Slice 127/230; Field of view 398 mm wide, 2.00 mm slice spacing; CT scan slice; 512x512 px 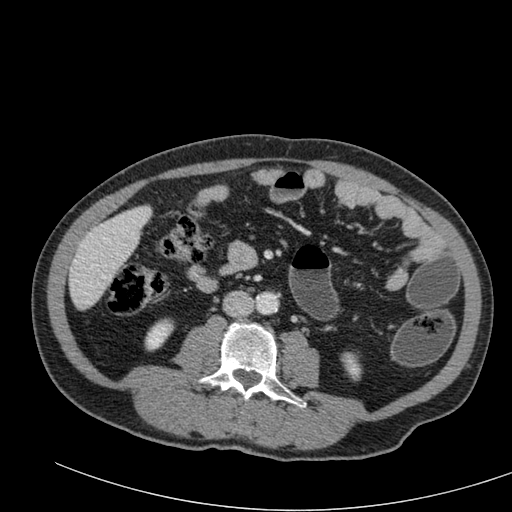
- kidney: (346, 355, 359, 375), (146, 323, 171, 348)
- liver: (69, 206, 150, 308)